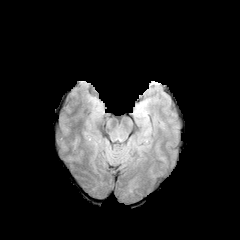
FLAIR MR.
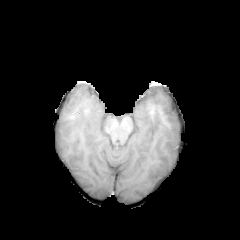
T1-weighted MR of the same slice.
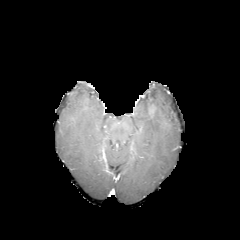
Post-contrast T1-weighted MR image.
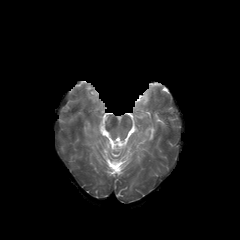
T2-weighted MR image of the same slice.
240x240 px | Head
Edema = (x1=135, y1=96, x2=153, y2=141).